Abdomen. Image size 512x512. Slice 79/148. Field of view 500 mm wide, 1.50 mm slice spacing. Computed tomography. 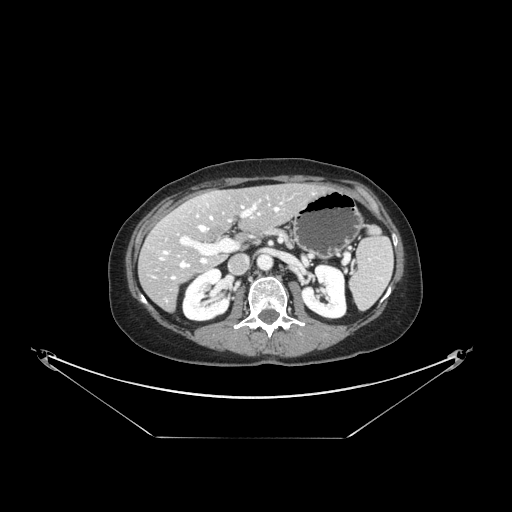 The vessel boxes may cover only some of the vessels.
Hepatic vessel: bounding box [200,226,204,230], [275,208,277,210], [182,238,192,243], [243,205,255,215], [201,258,205,262].